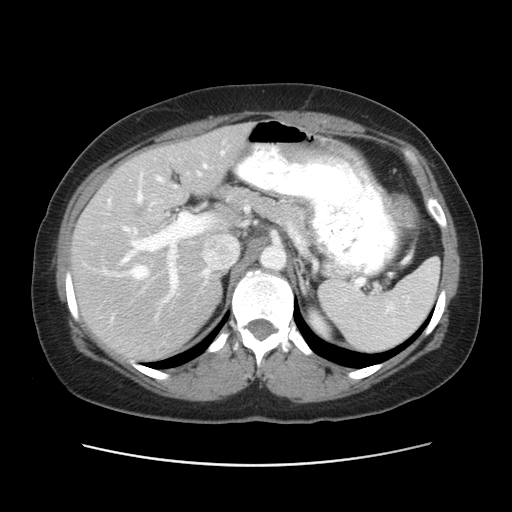 512x512 | CT
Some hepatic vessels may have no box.
hepatic_vessel:
  - rect(134, 228, 136, 233)
  - rect(113, 266, 147, 278)
  - rect(197, 172, 200, 174)
  - rect(156, 176, 162, 180)
  - rect(203, 164, 206, 167)
  - rect(221, 151, 223, 154)
  - rect(108, 199, 110, 205)
  - rect(152, 202, 154, 204)
  - rect(120, 259, 127, 264)
  - rect(162, 242, 177, 302)
  - rect(136, 192, 142, 202)
liver_tumor:
  - rect(128, 202, 151, 220)